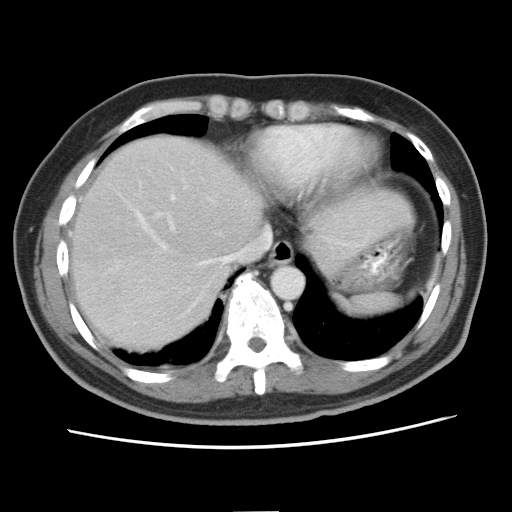
CT. Image size 512x512.

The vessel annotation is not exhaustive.
hepatic_vessel:
  - <bbox>199, 260, 212, 265</bbox>
  - <bbox>167, 214, 173, 230</bbox>
  - <bbox>219, 230, 270, 263</bbox>
  - <bbox>170, 195, 174, 200</bbox>
  - <bbox>119, 194, 120, 196</bbox>
  - <bbox>124, 200, 166, 250</bbox>
  - <bbox>207, 198, 213, 202</bbox>